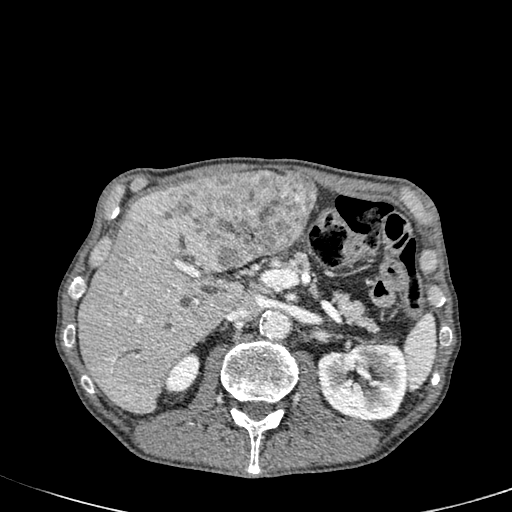
512x512 px | CT

liver: 77,180,244,413; 243,255,266,266 | liver lesion: 174,171,315,271 | kidney: 320,345,409,419; 166,355,198,390